Slice index 89
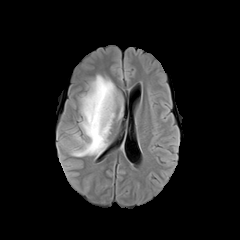
FLAIR MRI.
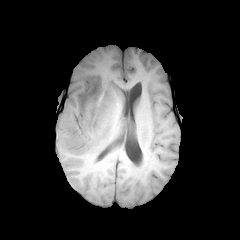
T1-weighted magnetic resonance of the same slice.
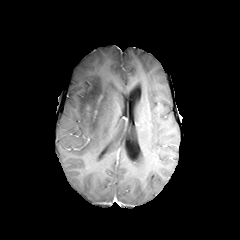
Post-contrast T1-weighted MRI of the same slice.
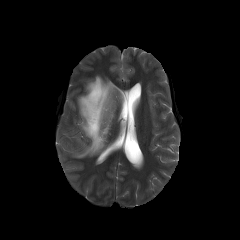
T2-weighted magnetic resonance.
edema:
  - x1=70 y1=75 x2=117 y2=157